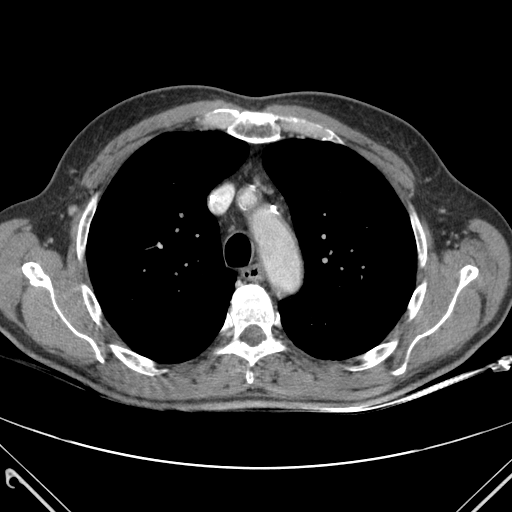
CT

Lung: [x1=86, y1=131, x2=248, y2=363], [x1=263, y1=139, x2=416, y2=359].
Bone: [x1=362, y1=341, x2=396, y2=368], [x1=408, y1=265, x2=477, y2=351], [x1=22, y1=262, x2=103, y2=362], [x1=217, y1=284, x2=283, y2=365], [x1=82, y1=285, x2=100, y2=323], [x1=213, y1=109, x2=297, y2=142], [x1=412, y1=216, x2=426, y2=265], [x1=77, y1=199, x2=95, y2=257], [x1=111, y1=345, x2=156, y2=375], [x1=409, y1=283, x2=425, y2=318], [x1=393, y1=364, x2=405, y2=374], [x1=323, y1=131, x2=333, y2=139], [x1=246, y1=372, x2=252, y2=382].